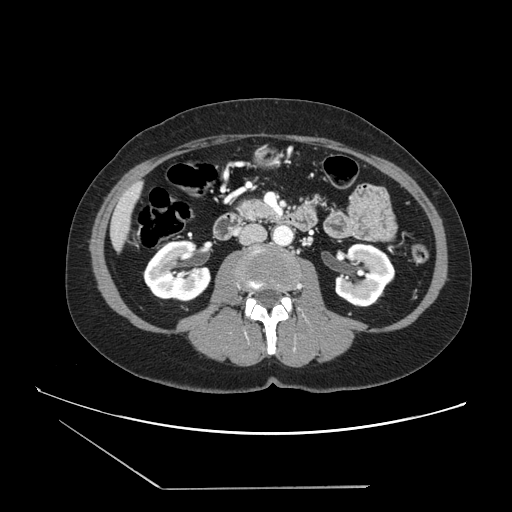

Abdomen, CT image
The pancreas is located at 238 199 274 218.